CT slice, Image width 350 mm, Slice 459/624 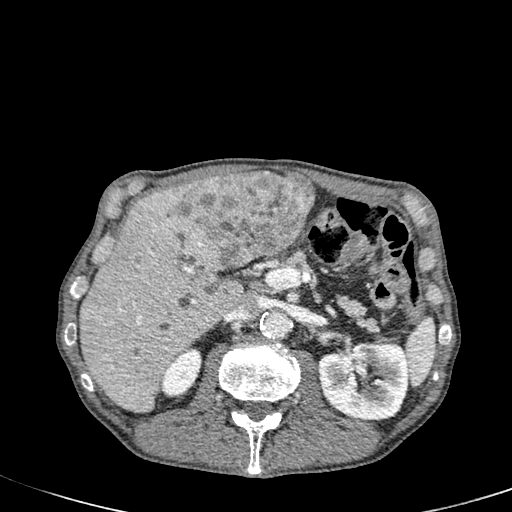
- kidney: 320 344 409 419, 162 349 200 394
- hepatic lesion: 175 172 314 271
- liver: 80 182 243 412